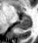 Image size 38x43, Medial temporal lobe, MRI slice
Anterior hippocampus — [22,15,30,19].
Posterior hippocampus — [18,20,30,29].